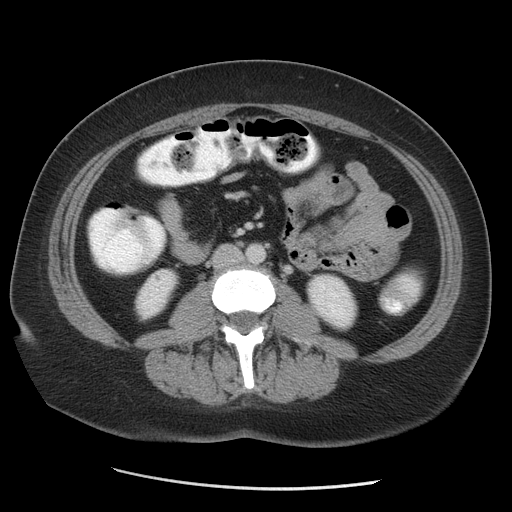
CT slice, Abdomen, 512x512 px
2 kidney regions appear at {"x1": 309, "y1": 276, "x2": 353, "y2": 326}, {"x1": 138, "y1": 272, "x2": 172, "y2": 315}.